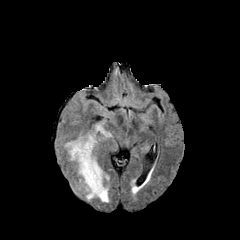
FLAIR MR image.
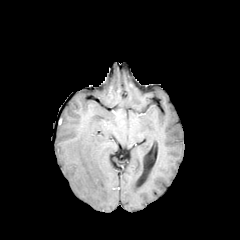
T1-weighted MR image.
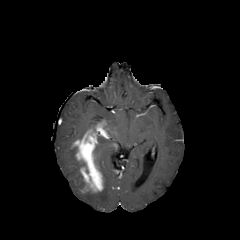
Same slice, post-contrast T1-weighted MRI.
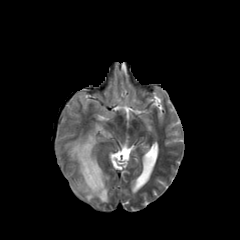
T2-weighted magnetic resonance.
Head
edema: x1=64, y1=140, x2=84, y2=190; x1=85, y1=182, x2=109, y2=202; x1=95, y1=139, x2=109, y2=181 | enhancing tumor: x1=73, y1=120, x2=110, y2=194